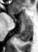 MRI

2 anterior hippocampus regions are located at (20, 13, 31, 23), (13, 18, 16, 21). The posterior hippocampus lies within (17, 24, 32, 41).